Image width 411 mm, CT scan slice, Slice 345 of 574

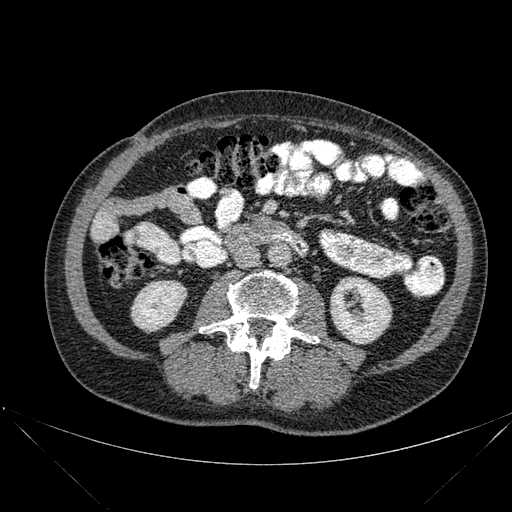 2 kidney regions are located at (331,277,391,343), (132,281,186,331). The bone is at (199,271,319,388).